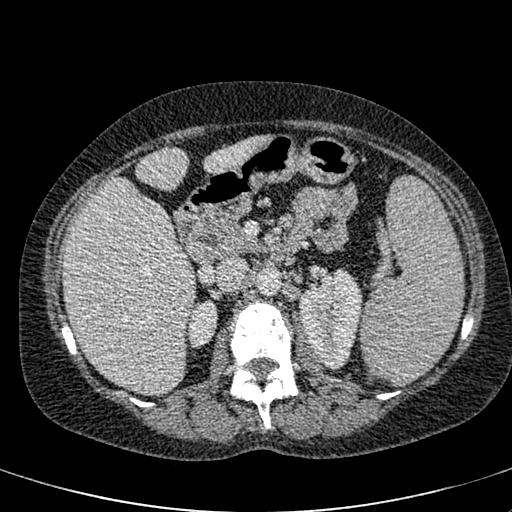

512x512 px. Computed tomography.

liver:
  - (x1=65, y1=178, x2=194, y2=393)
  - (x1=204, y1=135, x2=271, y2=173)
  - (x1=136, y1=148, x2=186, y2=189)
kidney:
  - (x1=299, y1=269, x2=361, y2=368)
  - (x1=189, y1=301, x2=216, y2=344)